FLAIR MR.
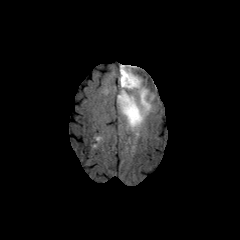
T1-weighted MRI.
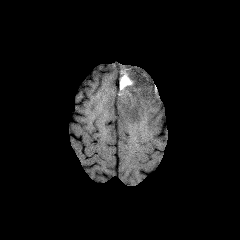
Post-contrast T1-weighted MRI.
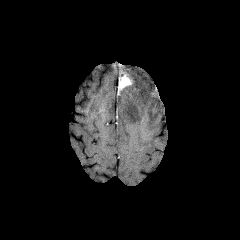
T2-weighted MR.
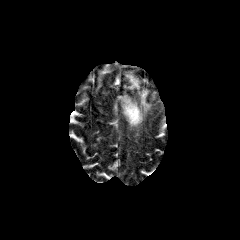
Image size 240x240
The edema is located at [117,65,153,135]. The enhancing tumor is located at [118,73,131,88].